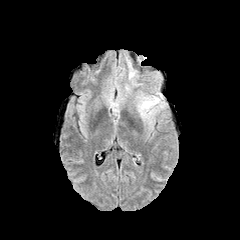
FLAIR MR.
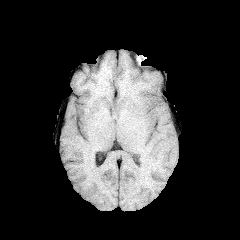
T1-weighted MR image of the same slice.
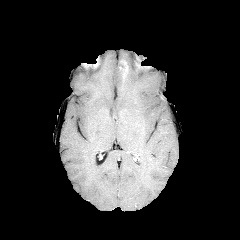
Post-contrast T1-weighted MR image.
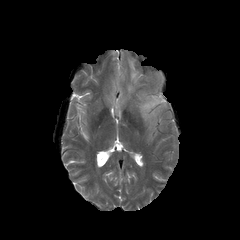
T2-weighted MR image of the same slice.
240x240; Brain
Edema at [127,63,136,83], [137,93,164,125].